FLAIR MR.
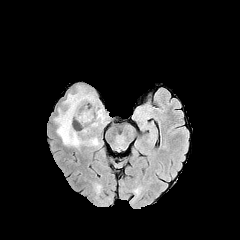
T1-weighted MR.
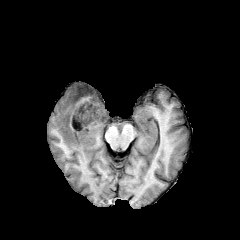
Post-contrast T1-weighted magnetic resonance.
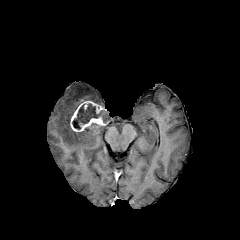
T2-weighted MRI.
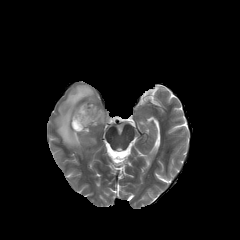
Brain
edema:
  - <bbox>54, 86, 94, 149</bbox>
  - <bbox>87, 136, 98, 145</bbox>
enhancing_tumor:
  - <bbox>70, 101, 105, 131</bbox>
non-enhancing_tumor_core:
  - <bbox>72, 103, 107, 130</bbox>